MRI slice. 33x50. 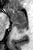

<segmentation>
  <anterior_hippocampus>x1=7 y1=8 x2=27 y2=22</anterior_hippocampus>
  <posterior_hippocampus>x1=14 y1=23 x2=27 y2=30</posterior_hippocampus>
</segmentation>